Computed tomography. 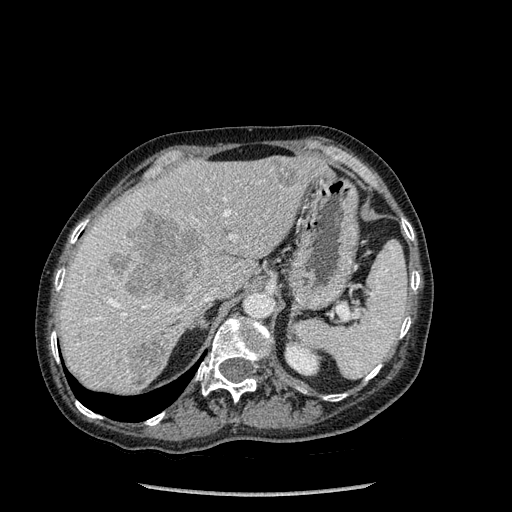 {
  "kidney": [
    "[286, 346, 317, 374]"
  ],
  "focal_liver_lesion": [
    "[126, 342, 163, 384]",
    "[109, 253, 130, 275]",
    "[275, 161, 299, 186]",
    "[125, 213, 201, 299]"
  ],
  "bone": [
    "[398, 316, 410, 338]",
    "[196, 316, 271, 402]",
    "[75, 400, 102, 418]",
    "[70, 220, 87, 243]",
    "[145, 412, 164, 425]",
    "[51, 331, 59, 362]",
    "[401, 218, 414, 240]",
    "[323, 393, 347, 401]",
    "[55, 267, 65, 291]",
    "[410, 271, 419, 291]",
    "[365, 364, 381, 380]"
  ],
  "lung": [
    "[66, 366, 196, 421]"
  ],
  "liver": [
    "[60, 156, 330, 394]"
  ]
}